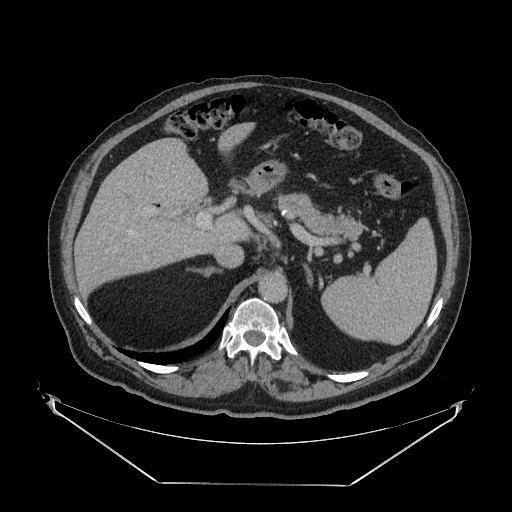 512x512. CT.

- pancreas: rect(276, 195, 361, 239)